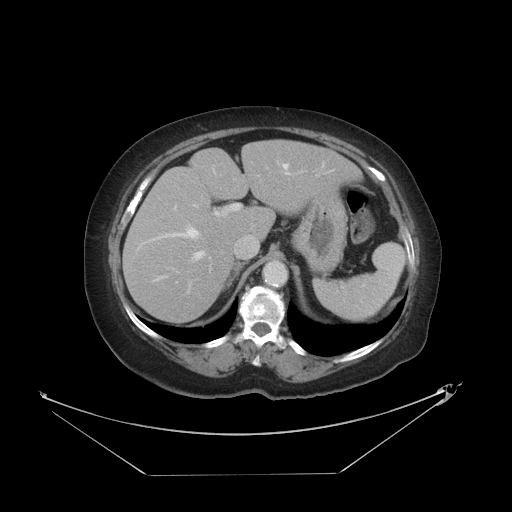 CT. Abdomen.
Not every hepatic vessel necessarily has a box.
hepatic_vessel:
  - l=195, t=252, r=202, b=257
  - l=215, t=204, r=239, b=215
  - l=282, t=164, r=287, b=169
  - l=162, t=229, r=198, b=237